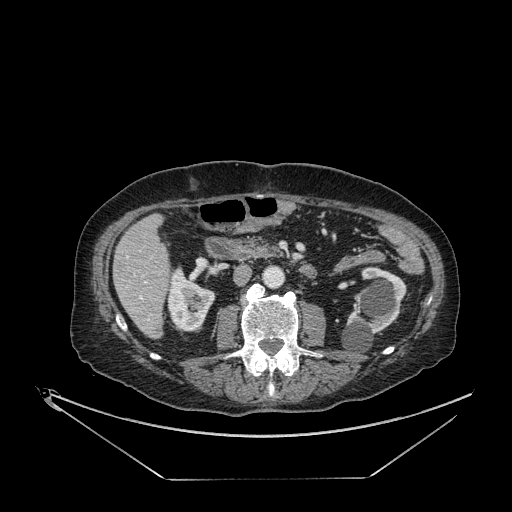
Abdomen | Computed tomography
Annotated regions:
• kidney: x1=347 y1=307 x2=363 y2=323, x1=362 y1=267 x2=405 y2=333, x1=168 y1=269 x2=214 y2=330
• liver: x1=113 y1=216 x2=169 y2=337